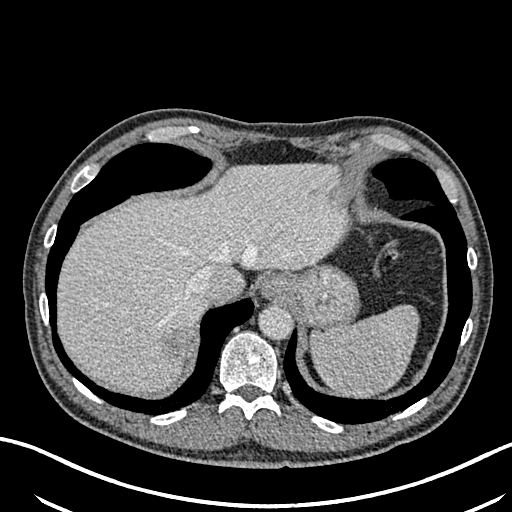

Computed tomography
The hepatic lesion is bounded by 159 329 183 356. The liver is located at 58 164 347 391.